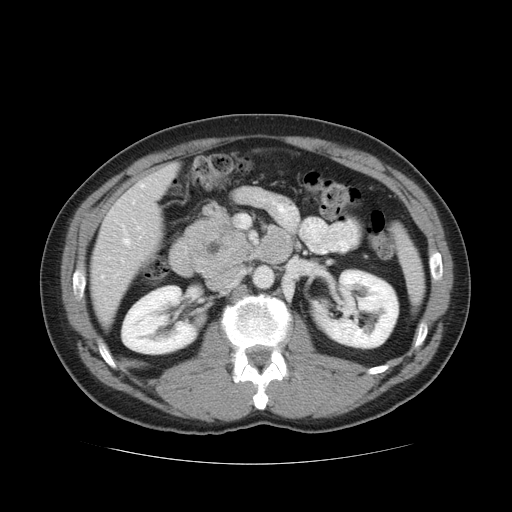
Computed tomography
The pancreas is located at box(206, 212, 231, 222). The pancreatic tumor is located at box(184, 219, 253, 276).